CT slice, Liver, Slice 105 of 174 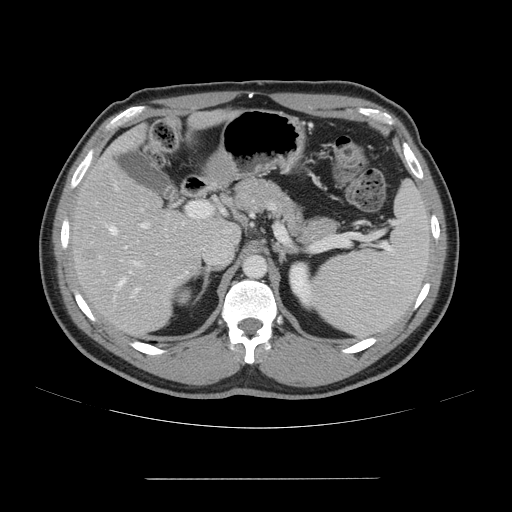

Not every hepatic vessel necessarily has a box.
Annotated regions:
• hepatic vessel: left=124, top=246, right=126, bottom=247; left=131, top=288, right=138, bottom=297; left=114, top=184, right=116, bottom=188; left=129, top=271, right=131, bottom=273; left=131, top=262, right=139, bottom=264; left=141, top=223, right=147, bottom=227; left=114, top=296, right=115, bottom=299; left=110, top=227, right=116, bottom=234; left=115, top=278, right=124, bottom=289; left=182, top=223, right=183, bottom=224; left=140, top=209, right=142, bottom=210
• liver tumor: left=83, top=249, right=97, bottom=261